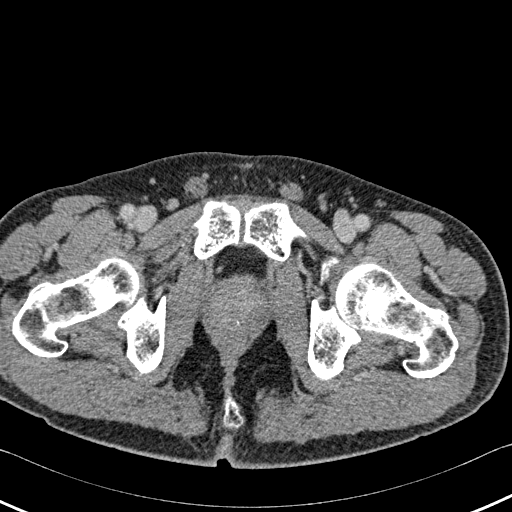 Image size 512x512, CT scan slice
bone: [x1=194, y1=201, x2=305, y2=261], [x1=322, y1=259, x2=337, y2=278], [x1=0, y1=258, x2=165, y2=373], [x1=224, y1=398, x2=242, y2=428], [x1=308, y1=264, x2=457, y2=379]